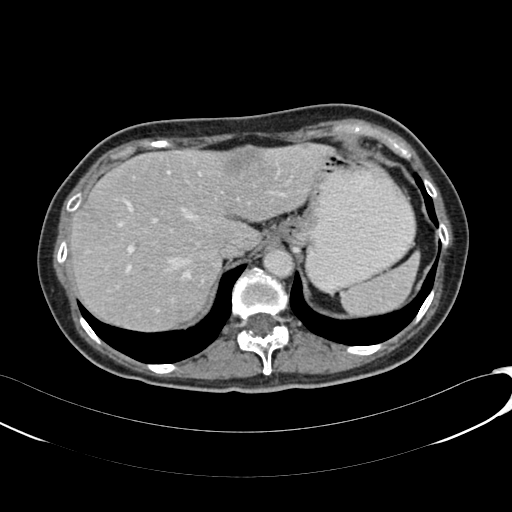
CT image, Abdomen
liver: bbox(71, 143, 330, 328) | liver lesion: bbox(91, 215, 100, 222); bbox(224, 147, 265, 174)